FLAIR MRI.
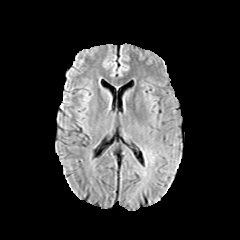
T1-weighted MRI.
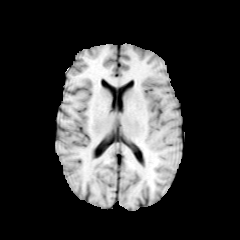
Post-contrast T1-weighted magnetic resonance.
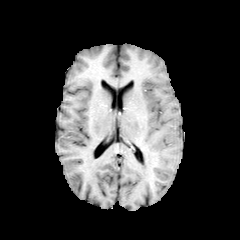
T2-weighted MR.
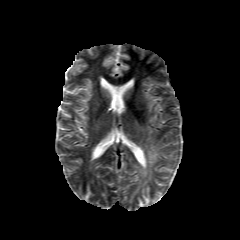
<segmentation>
  <edema>144, 150, 155, 163</edema>
</segmentation>